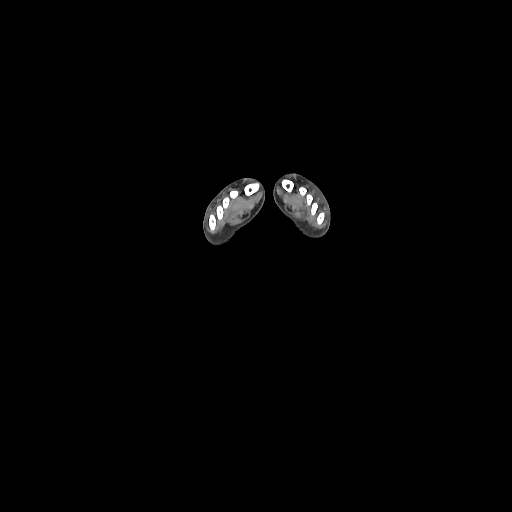

CT image.
<segmentation>
  <bone>x1=282, y1=180, x2=293, y2=192; x1=209, y1=191, x2=237, y2=230; x1=317, y1=212, x2=324, y2=224; x1=299, y1=187, x2=317, y2=215; x1=244, y1=183, x2=258, y2=195</bone>
</segmentation>